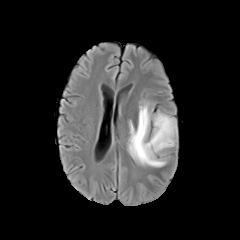
FLAIR magnetic resonance.
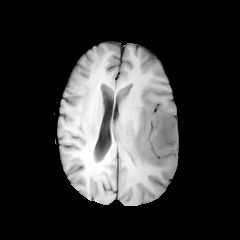
T1-weighted MR.
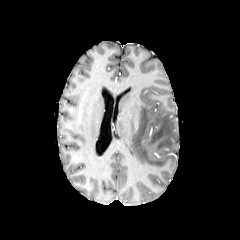
Post-contrast T1-weighted MR.
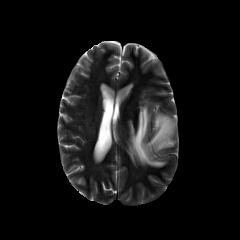
T2-weighted magnetic resonance.
Edema — left=126, top=98, right=178, bottom=167.